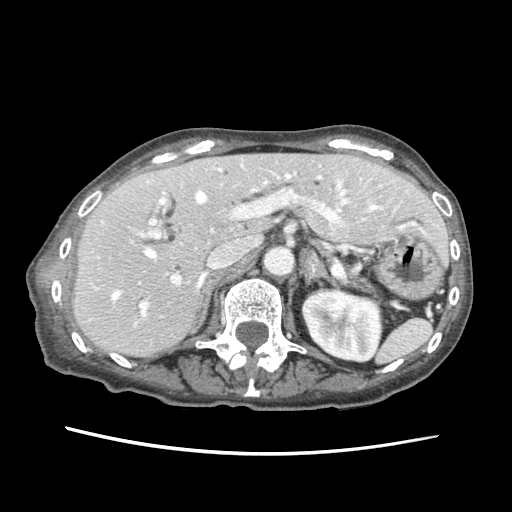

CT slice; 512x512 px
Pancreas: region(349, 272, 367, 287).